Field of view 240 mm wide, 1.00 mm slice spacing, Slice 75/155, Head
FLAIR magnetic resonance.
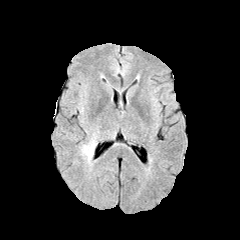
T1-weighted MRI.
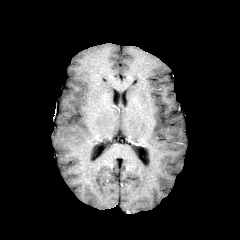
Post-contrast T1-weighted MRI.
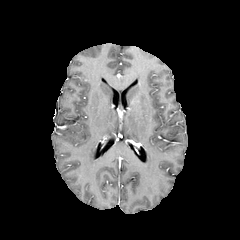
T2-weighted MR.
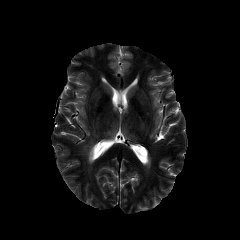
edema:
  - 81 133 98 165